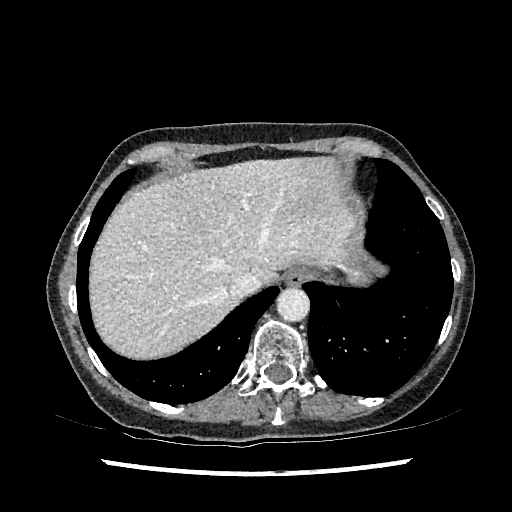 CT scan slice | 512x512
Annotated regions:
- liver lesion: [x1=291, y1=188, x2=319, y2=217]
- liver: [x1=90, y1=157, x2=353, y2=356]